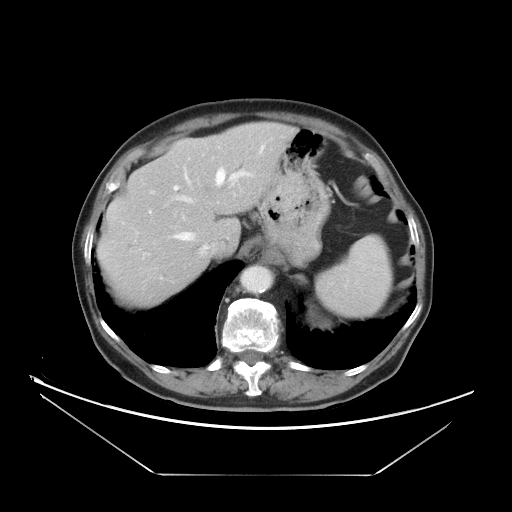
Liver | 512x512 | CT slice

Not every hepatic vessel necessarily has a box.
7 hepatic vessel regions are located at left=176, top=234, right=192, bottom=238; left=184, top=196, right=191, bottom=203; left=240, top=173, right=243, bottom=173; left=175, top=187, right=176, bottom=188; left=215, top=167, right=225, bottom=185; left=231, top=175, right=237, bottom=177; left=188, top=182, right=190, bottom=183.